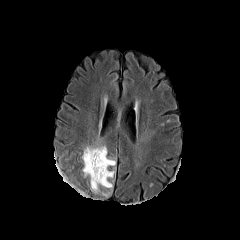
FLAIR magnetic resonance.
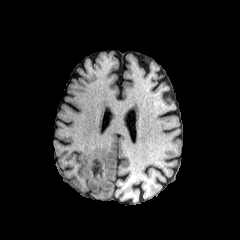
Same slice, T1-weighted MRI.
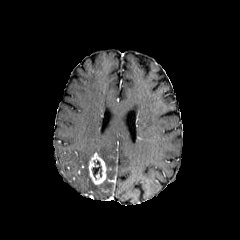
Post-contrast T1-weighted MR.
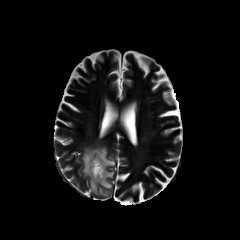
T2-weighted magnetic resonance of the same slice.
Image size 240x240
Non-enhancing tumor core: x1=91 y1=159 x2=103 y2=181.
Enhancing tumor: x1=88 y1=153 x2=107 y2=184.
Edema: x1=101 y1=180 x2=111 y2=188, x1=81 y1=147 x2=115 y2=176, x1=90 y1=181 x2=97 y2=193.